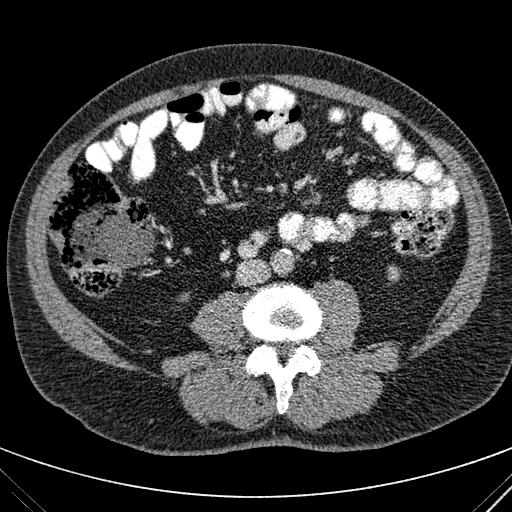
Abdomen | Image size 512x512 | CT scan slice
Kidney: bounding box rect(388, 267, 398, 279).